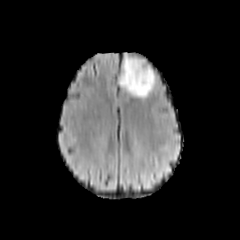
FLAIR MRI.
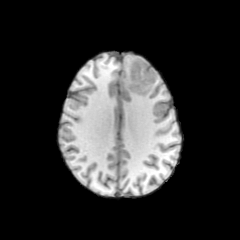
T1-weighted magnetic resonance of the same slice.
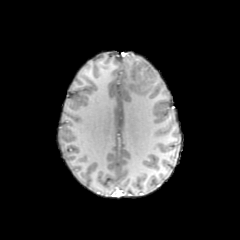
Post-contrast T1-weighted MR of the same slice.
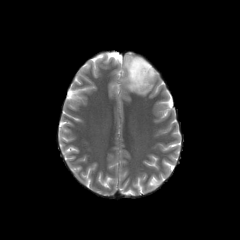
T2-weighted MR of the same slice.
Edema = (left=120, top=54, right=155, bottom=96).
Non-enhancing tumor core = (left=128, top=59, right=155, bottom=93).